Slice 72 of 155 | Field of view 240 mm wide, 1.00 mm slice spacing | Head
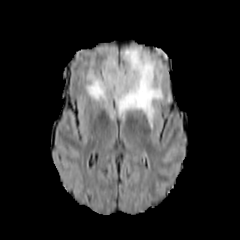
FLAIR MR image.
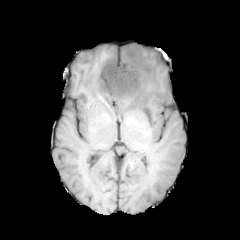
T1-weighted MRI.
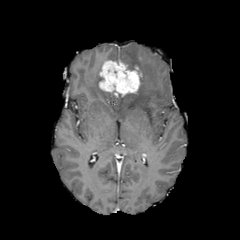
Same slice, post-contrast T1-weighted MR image.
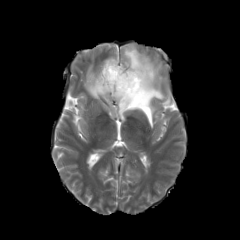
T2-weighted MR.
{
  "enhancing_tumor": [
    "99,61,141,97"
  ],
  "non-enhancing_tumor_core": [
    "118,93,133,104"
  ],
  "edema": [
    "85,49,164,127"
  ]
}